CT scan slice, Field of view 377 mm wide, 5.00 mm slice spacing, Slice 12 of 42 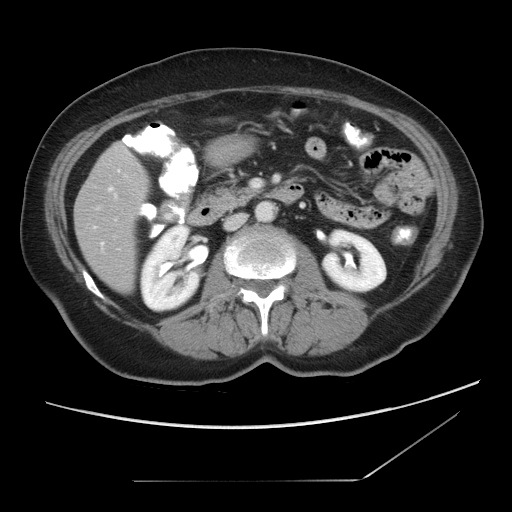

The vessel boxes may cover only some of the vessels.
hepatic vessel: 101:243:103:250, 109:187:113:191